MRI

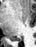 Segmented structures:
• posterior hippocampus: {"x1": 10, "y1": 37, "x2": 22, "y2": 42}